FLAIR MRI.
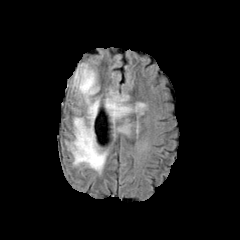
T1-weighted MR image.
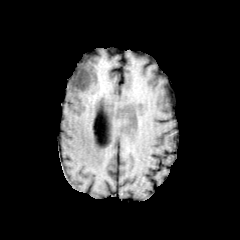
Post-contrast T1-weighted magnetic resonance.
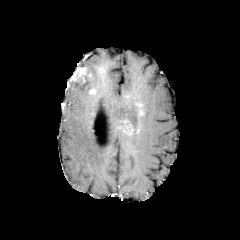
T2-weighted MRI.
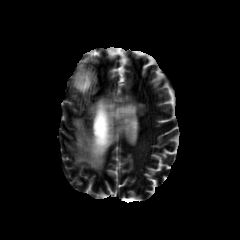
240x240 px, Brain
The enhancing tumor is bounded by l=72, t=67, r=86, b=83. The non-enhancing tumor core lies within l=68, t=69, r=91, b=88. 2 edema regions are bounded by l=104, t=92, r=128, b=123; l=66, t=63, r=107, b=173.